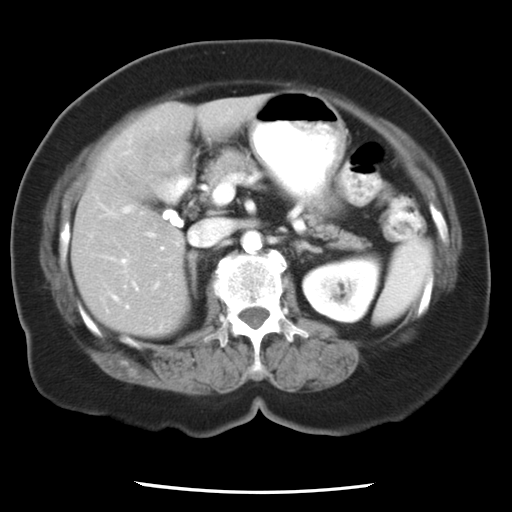

CT image | Liver

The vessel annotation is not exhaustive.
4 hepatic vessel regions are located at x1=149, y1=233, x2=152, y2=236; x1=125, y1=208, x2=128, y2=210; x1=113, y1=297, x2=116, y2=299; x1=213, y1=179, x2=235, y2=202.